Slice 101/155; Field of view 240x240 mm
FLAIR MRI.
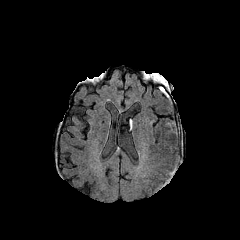
T1-weighted MRI.
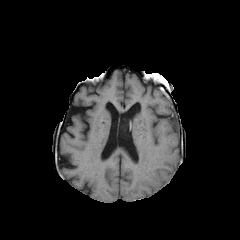
Post-contrast T1-weighted magnetic resonance.
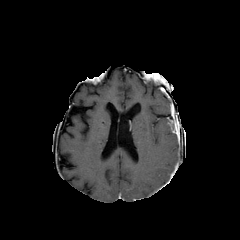
T2-weighted magnetic resonance.
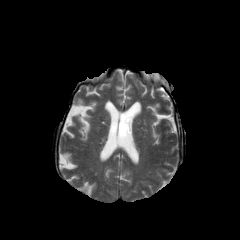
enhancing tumor: l=171, t=121, r=178, b=133